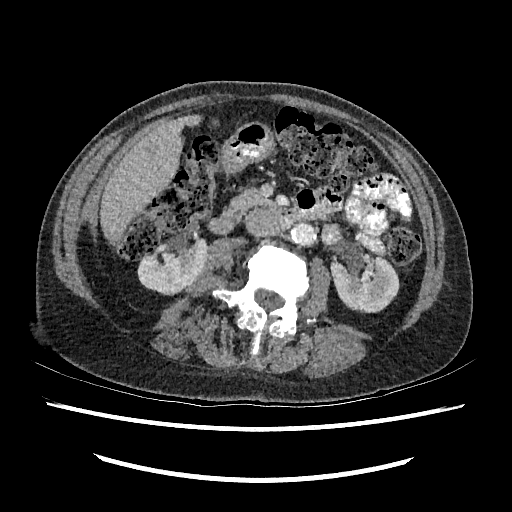

CT slice. 512x512 px.
Hepatic lesion at 146:142:157:153.
Kidney at 331:257:398:312, 138:243:206:293.
Liver at 101:115:200:243.